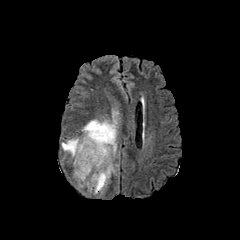
FLAIR MR image.
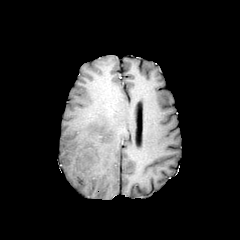
T1-weighted MR image.
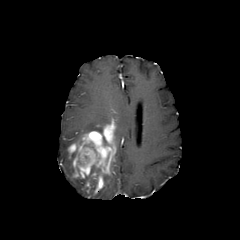
Post-contrast T1-weighted MR image of the same slice.
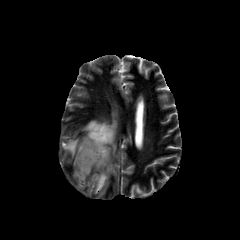
T2-weighted magnetic resonance of the same slice.
Head
Enhancing tumor: bounding box box(95, 174, 103, 193); box(68, 118, 116, 177).
Non-enhancing tumor core: bounding box box(75, 165, 101, 187).
Edema: bounding box box(81, 119, 109, 133); box(115, 118, 118, 147); box(99, 163, 115, 193); box(61, 137, 81, 152).